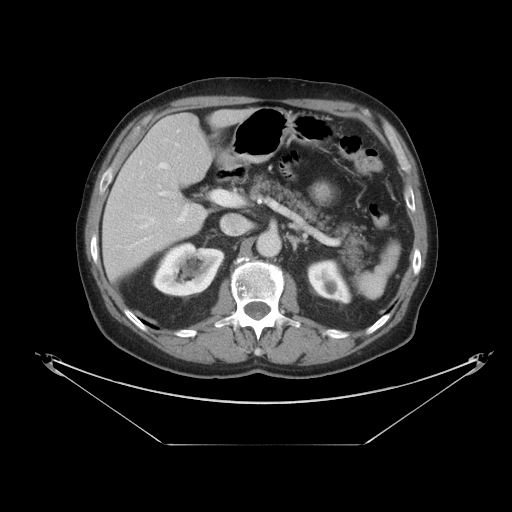 Computed tomography.

spleen:
  - l=358, t=243, r=398, b=296